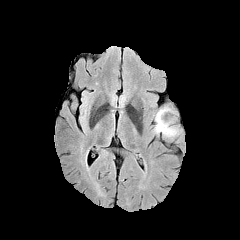
FLAIR magnetic resonance.
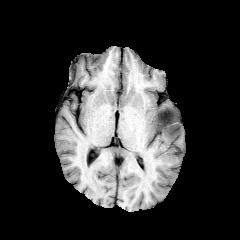
Same slice, T1-weighted MR.
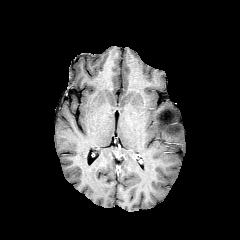
Post-contrast T1-weighted magnetic resonance of the same slice.
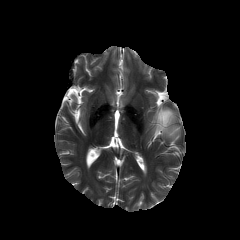
T2-weighted MR image.
Head. 240x240.
{"edema": ["box=[153, 107, 180, 138]"]}